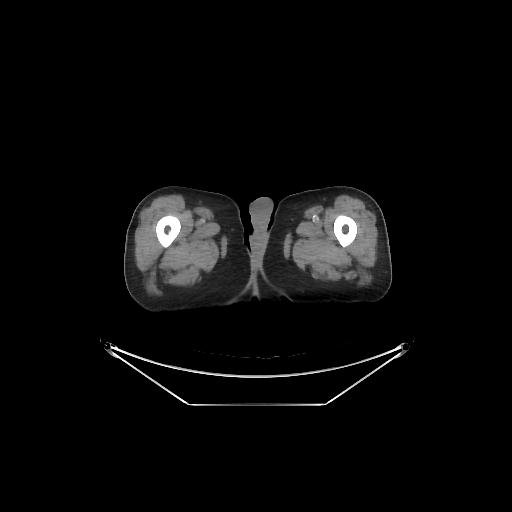

CT scan slice, 512x512 px
Bone = region(156, 214, 180, 247); region(334, 214, 356, 247).